CT scan slice, 512x512 px, Liver

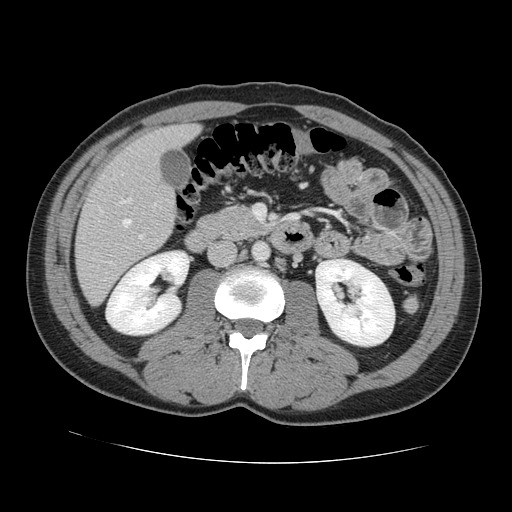 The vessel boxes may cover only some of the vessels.
<segmentation>
  <hepatic_vessel>x1=153, y1=201, x2=159, y2=207; x1=109, y1=261, x2=114, y2=265; x1=121, y1=173, x2=123, y2=174; x1=123, y1=219, x2=130, y2=226; x1=155, y1=153, x2=157, y2=154; x1=148, y1=246, x2=149, y2=248; x1=116, y1=197, x2=131, y2=205; x1=139, y1=235, x2=143, y2=238; x1=98, y1=207, x2=101, y2=210</hepatic_vessel>
</segmentation>